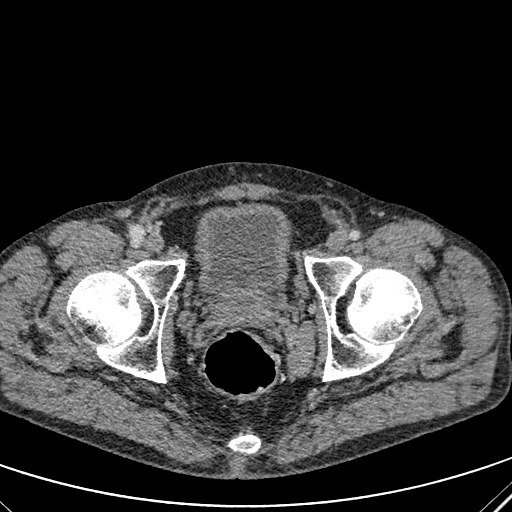 CT

* urinary bladder: (206,211,279,291)